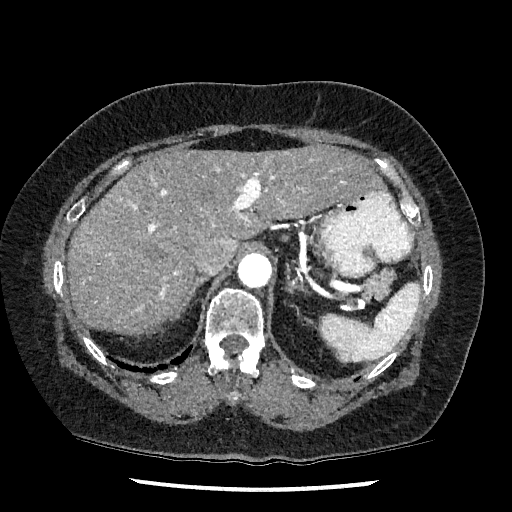

CT.
The liver appears at left=67, top=146, right=383, bottom=333.